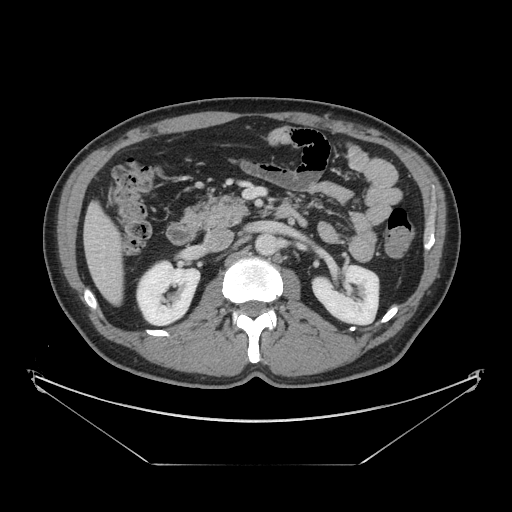 CT | Image size 512x512

Pancreas — <box>183,194,247,228</box>.